Image width 447 mm; Computed tomography 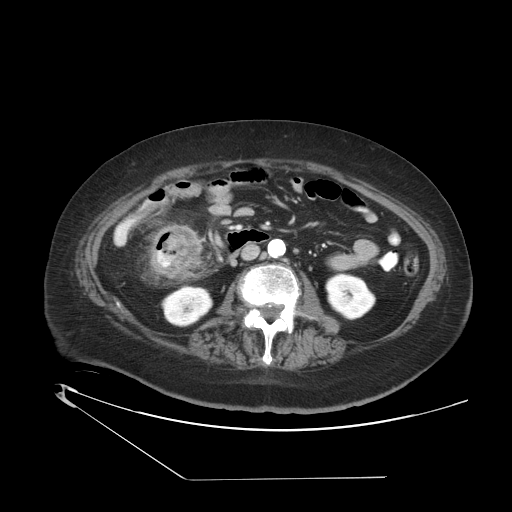 The colon tumor is at 150,225,201,278.